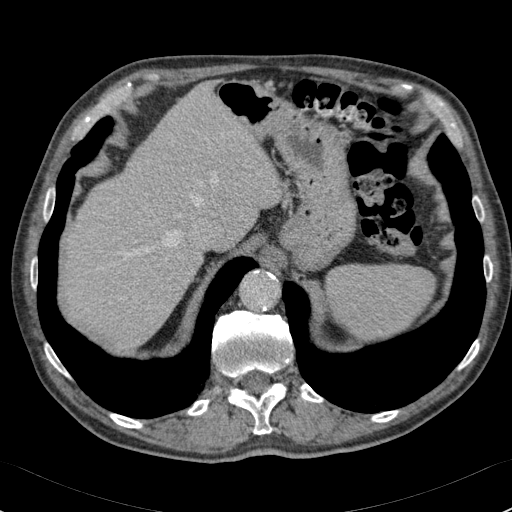
CT
The liver appears at x1=66 y1=82 x2=280 y2=345.